Slice index 18; CT; 512x512; Abdomen

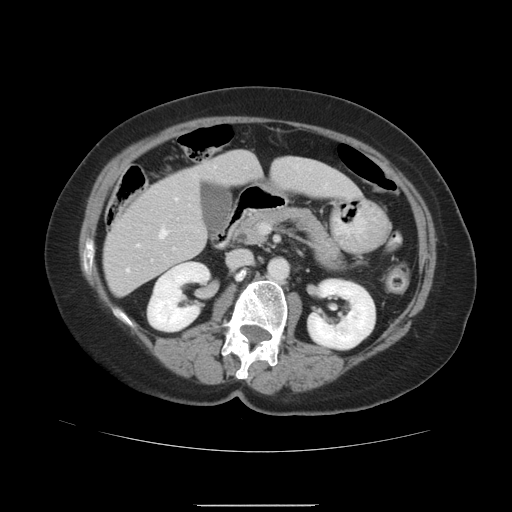 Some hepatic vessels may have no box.
Segmented structures:
* hepatic vessel: rect(137, 245, 139, 246); rect(174, 248, 175, 249); rect(194, 174, 196, 176); rect(214, 166, 216, 168); rect(159, 227, 168, 238); rect(126, 268, 130, 271); rect(176, 197, 178, 199); rect(322, 184, 327, 190)